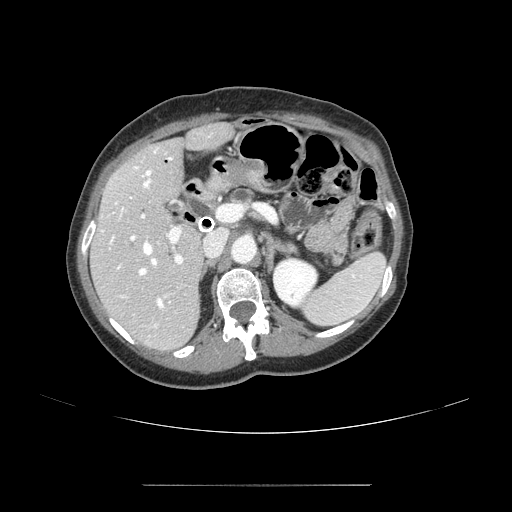 CT. 512x512.

<segmentation>
  <pancreas>left=229, top=191, right=254, bottom=203</pancreas>
</segmentation>